Brain; Slice 45 of 155; Image size 240x240
FLAIR MRI.
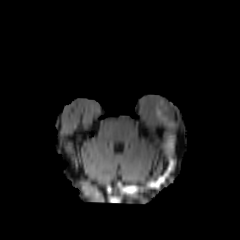
T1-weighted MR.
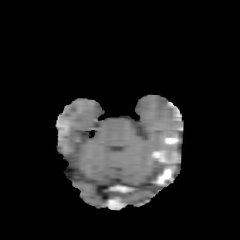
Post-contrast T1-weighted MRI.
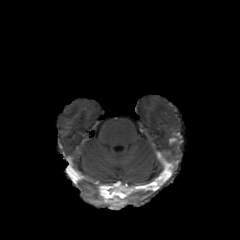
T2-weighted MR image.
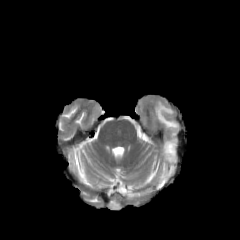
2 edema regions appear at left=155, top=103, right=180, bottom=138; left=162, top=139, right=178, bottom=159.